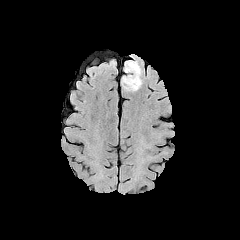
FLAIR magnetic resonance.
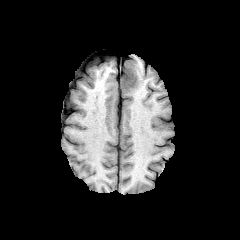
Same slice, T1-weighted MR.
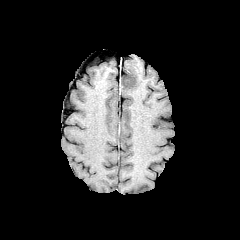
Post-contrast T1-weighted MR image.
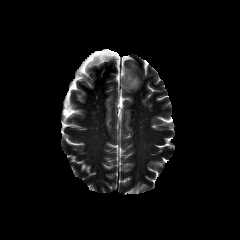
Same slice, T2-weighted MRI.
Brain
edema:
  - rect(121, 79, 131, 87)
  - rect(124, 70, 142, 91)
non-enhancing_tumor_core:
  - rect(122, 62, 140, 88)